FLAIR MR image.
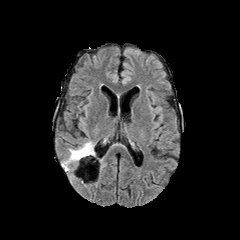
T1-weighted magnetic resonance.
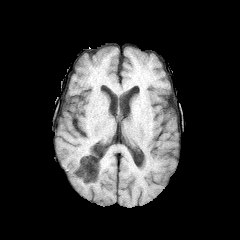
Post-contrast T1-weighted MR.
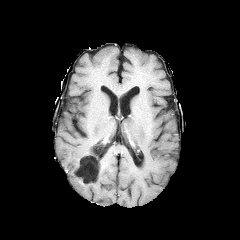
T2-weighted MRI.
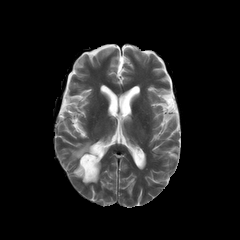
Brain
Non-enhancing tumor core — box=[78, 144, 94, 163].
Edema — box=[62, 141, 94, 172].